240x240 px
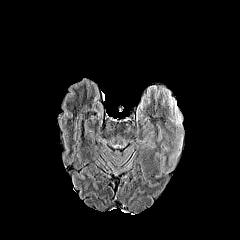
FLAIR MR.
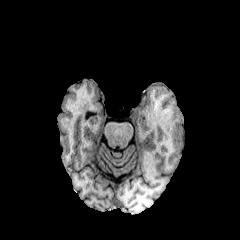
T1-weighted MR image.
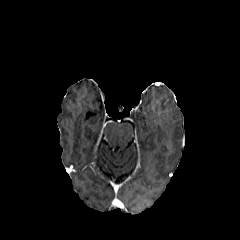
Post-contrast T1-weighted MR.
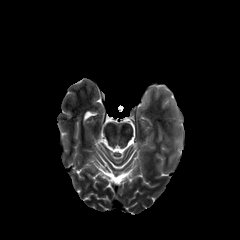
Same slice, T2-weighted MR image.
Edema: bounding box [x1=168, y1=99, x2=181, y2=125].